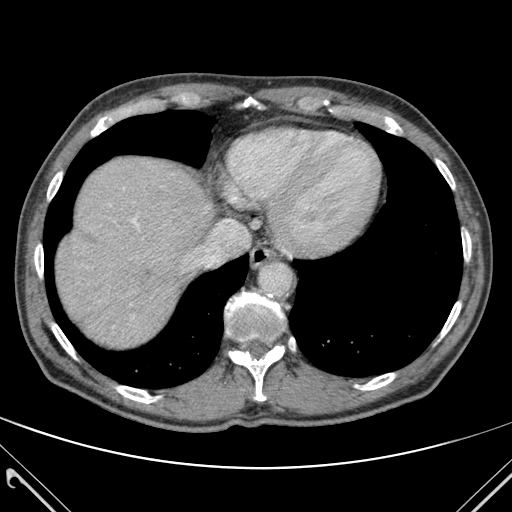
512x512 px | CT
{"bone": ["(left=229, top=346, right=284, bottom=400)", "(left=355, top=373, right=394, bottom=389)", "(left=243, top=97, right=261, bottom=108)", "(left=47, top=172, right=62, bottom=199)", "(left=462, top=231, right=470, bottom=259)", "(left=35, top=244, right=43, bottom=276)", "(left=380, top=117, right=400, bottom=133)", "(left=441, top=302, right=460, bottom=337)", "(left=117, top=386, right=158, bottom=403)", "(left=91, top=116, right=113, bottom=135)", "(left=52, top=323, right=76, bottom=358)", "(left=436, top=160, right=454, bottom=188)", "(left=225, top=292, right=283, bottom=340)"], "lung": ["(left=289, top=122, right=462, bottom=376)", "(left=43, top=110, right=248, bottom=388)"], "liver": ["(left=56, top=157, right=213, bottom=349)"]}